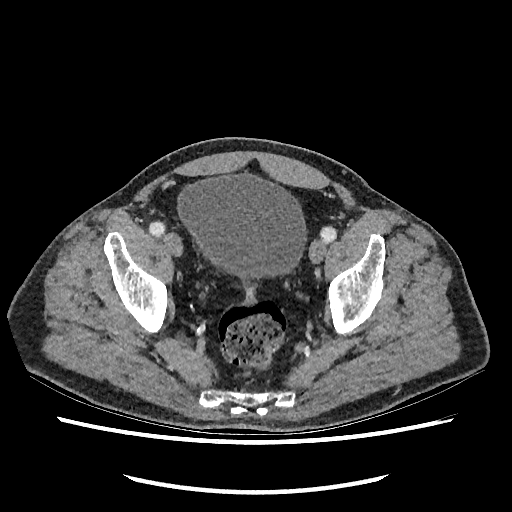
Image size 512x512. CT.

{
  "urinary_bladder": [
    "l=178, t=173, r=306, b=280"
  ]
}